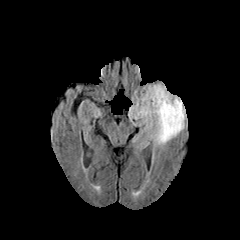
FLAIR MR image.
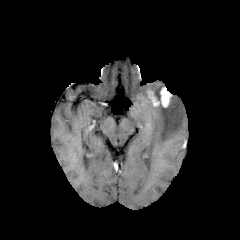
Same slice, T1-weighted MRI.
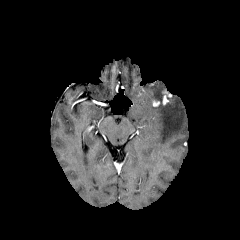
Same slice, post-contrast T1-weighted MR image.
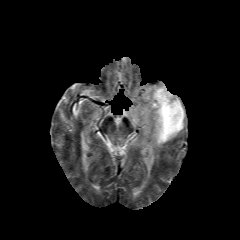
T2-weighted MR image.
Head.
Annotated regions:
• enhancing tumor: <box>163,89,172,104</box>, <box>150,98,159,107</box>
• edema: <box>128,84,187,146</box>